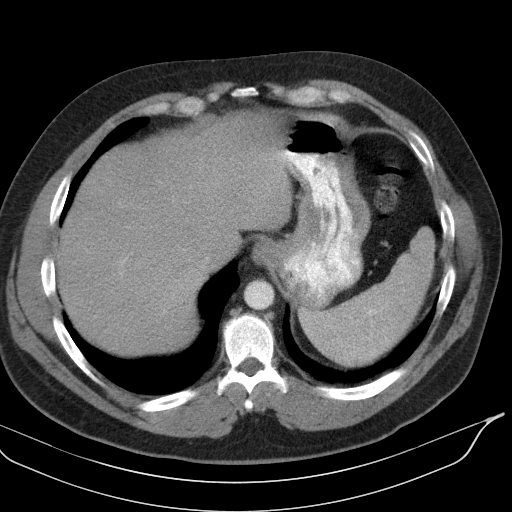
Abdomen, Computed tomography

The spleen lies within 297,230,434,365.